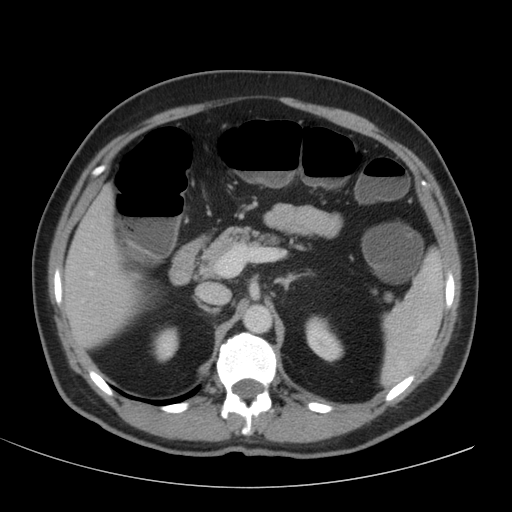 512x512; CT
Kidney: bbox=[155, 329, 177, 359]; bbox=[306, 317, 342, 360].
Liver: bbox=[65, 191, 131, 346].